512x512; Computed tomography; Slice 332 of 836 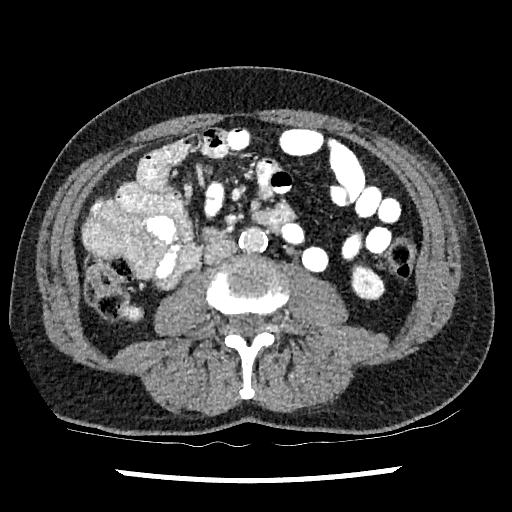

kidney:
  - box(130, 309, 137, 316)
  - box(353, 268, 383, 297)